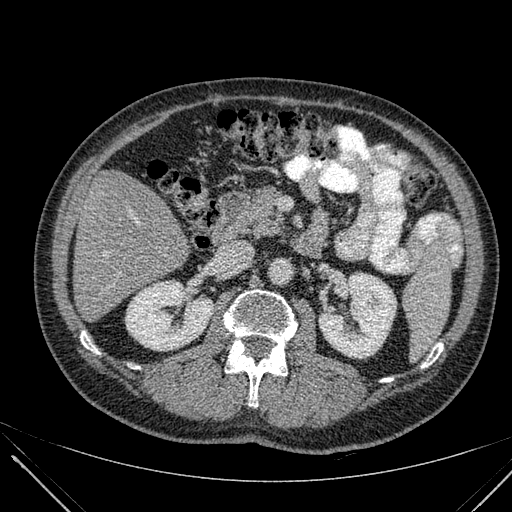 Liver; CT slice

{"kidney": ["<box>126,281,213,350</box>", "<box>319,273,396,357</box>"], "liver": ["<box>73,170,191,321</box>"]}